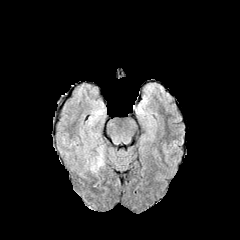
FLAIR MR.
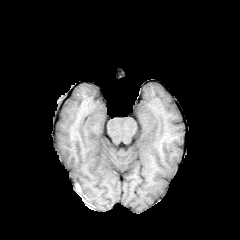
T1-weighted magnetic resonance of the same slice.
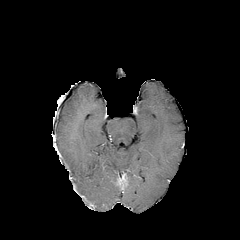
Same slice, post-contrast T1-weighted MR image.
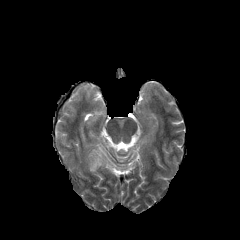
T2-weighted MRI.
The edema appears at 84:142:105:173.